CT image; Field of view 328x328 mm 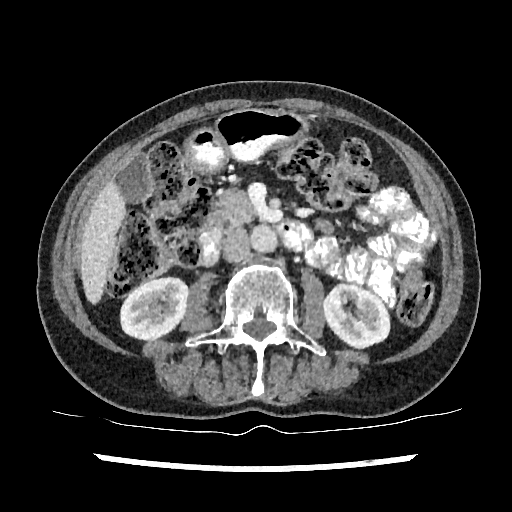 The liver is located at 81 183 125 302. 2 kidney regions are bounded by 324 285 389 346, 121 278 187 340.